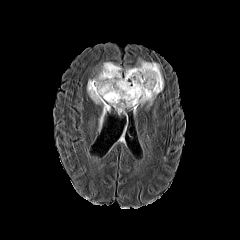
FLAIR MR.
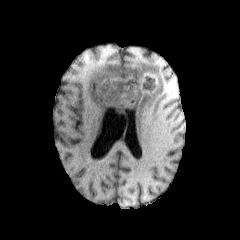
T1-weighted magnetic resonance.
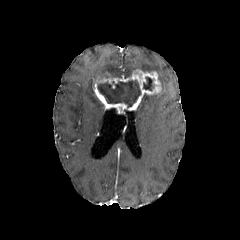
Post-contrast T1-weighted magnetic resonance of the same slice.
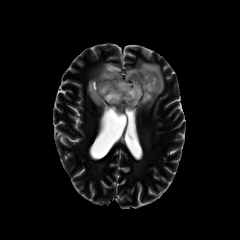
T2-weighted MR.
edema:
  - rect(139, 93, 158, 109)
  - rect(124, 59, 163, 93)
  - rect(87, 61, 122, 105)
non-enhancing_tumor_core:
  - rect(143, 77, 155, 91)
  - rect(97, 80, 141, 108)
enhancing_tumor:
  - rect(93, 68, 161, 113)